FLAIR MRI.
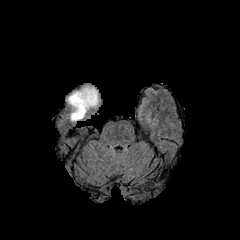
T1-weighted MR.
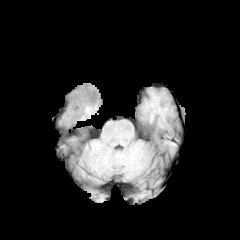
Post-contrast T1-weighted magnetic resonance.
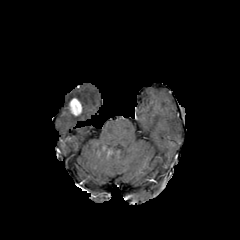
T2-weighted MRI.
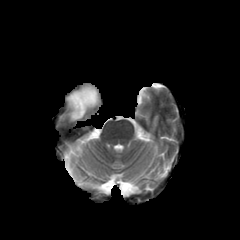
Head
• enhancing tumor: x1=69, y1=99, x2=82, y2=116
• edema: x1=65, y1=85, x2=100, y2=121